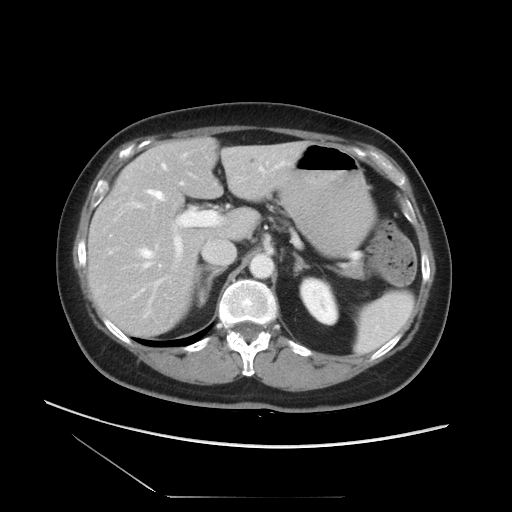

Computed tomography. 512x512 px. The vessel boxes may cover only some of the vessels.
hepatic vessel: (x1=174, y1=236, x2=182, y2=256), (x1=109, y1=251, x2=111, y2=253), (x1=153, y1=280, x2=161, y2=290), (x1=156, y1=246, x2=157, y2=248), (x1=184, y1=154, x2=186, y2=156), (x1=259, y1=167, x2=264, y2=173), (x1=177, y1=210, x2=219, y2=225), (x1=161, y1=164, x2=165, y2=169), (x1=275, y1=161, x2=285, y2=168), (x1=180, y1=183, x2=182, y2=184), (x1=130, y1=202, x2=141, y2=207), (x1=137, y1=289, x2=143, y2=294), (x1=146, y1=189, x2=163, y2=200), (x1=140, y1=249, x2=152, y2=267)